FLAIR magnetic resonance.
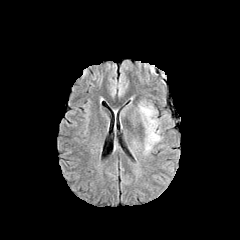
T1-weighted MR image.
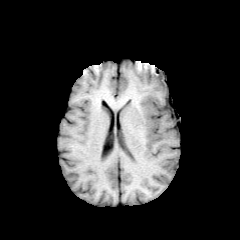
Post-contrast T1-weighted magnetic resonance.
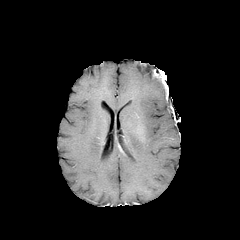
T2-weighted magnetic resonance.
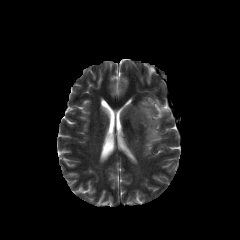
Image size 240x240
<segmentation>
  <edema>(x1=138, y1=102, x2=162, y2=154)</edema>
</segmentation>